240x240 px
FLAIR MR image.
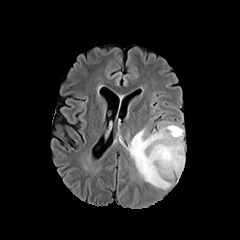
T1-weighted MR.
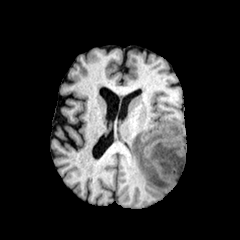
Post-contrast T1-weighted MRI.
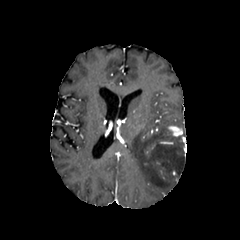
T2-weighted MRI.
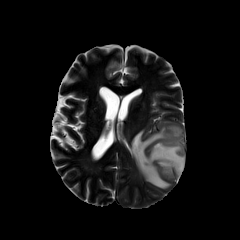
<segmentation>
  <edema>bbox(126, 121, 184, 188)</edema>
  <enhancing_tumor>bbox(168, 126, 182, 136)</enhancing_tumor>
</segmentation>